Computed tomography | Slice 80/466

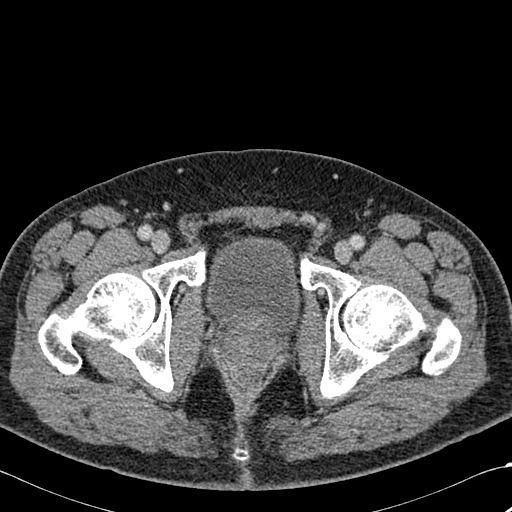 bone:
  - (left=423, top=319, right=461, bottom=374)
  - (left=38, top=252, right=205, bottom=391)
  - (left=301, top=259, right=427, bottom=398)